FLAIR MR image.
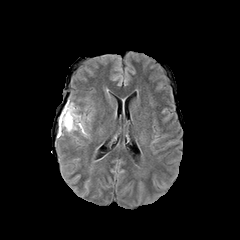
T1-weighted MR.
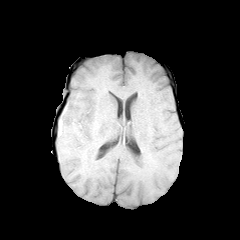
Post-contrast T1-weighted magnetic resonance.
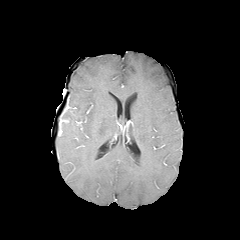
T2-weighted MR image.
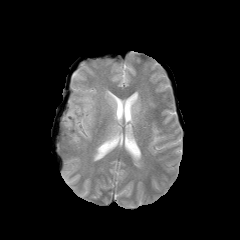
Brain
Edema at [58,100,93,138].